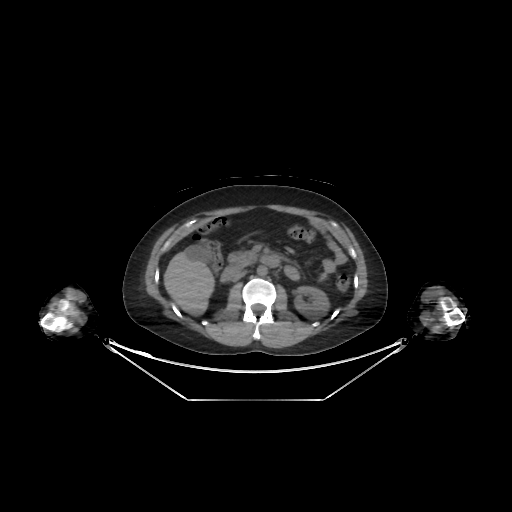

CT image, 512x512 px
liver:
  - x1=164 y1=246 x2=214 y2=315
kidney:
  - x1=293 y1=286 x2=329 y2=319